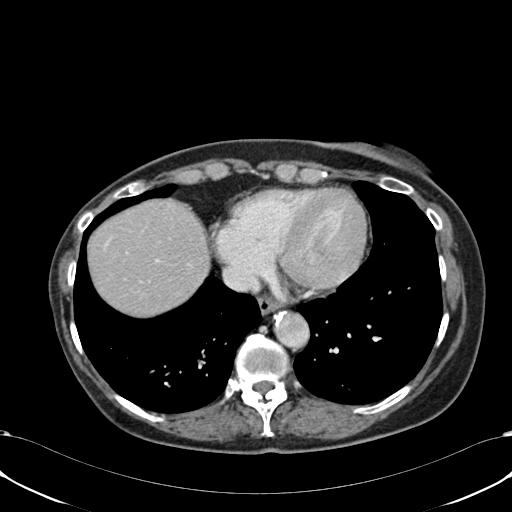 CT slice | Abdomen | 512x512 px
Liver: <bbox>88, 200, 208, 314</bbox>.